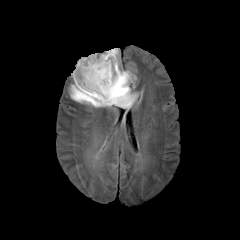
FLAIR magnetic resonance.
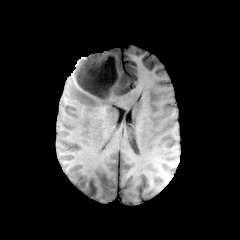
T1-weighted magnetic resonance.
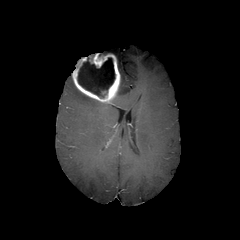
Post-contrast T1-weighted MR image.
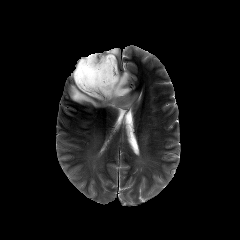
T2-weighted magnetic resonance.
Head
non-enhancing_tumor_core:
  - bbox=[77, 53, 115, 97]
edema:
  - bbox=[69, 48, 138, 112]
enhancing_tumor:
  - bbox=[72, 53, 120, 104]